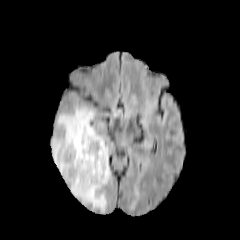
FLAIR MRI.
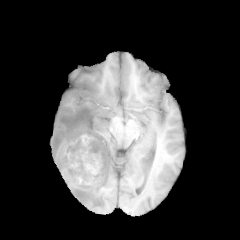
T1-weighted MR.
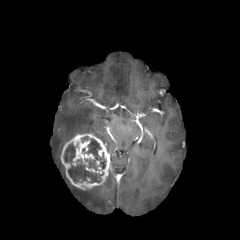
Post-contrast T1-weighted MR image.
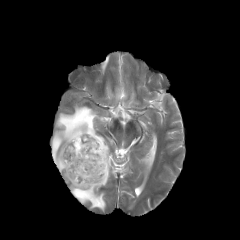
Same slice, T2-weighted MR image.
Brain
<segmentation>
  <non-enhancing_tumor_core>x1=87, y1=138, x2=106, y2=169; x1=63, y1=142, x2=103, y2=183; x1=84, y1=159, x2=97, y2=170</non-enhancing_tumor_core>
  <enhancing_tumor>x1=61, y1=133, x2=110, y2=190</enhancing_tumor>
  <edema>x1=51, y1=105, x2=111, y2=212</edema>
</segmentation>